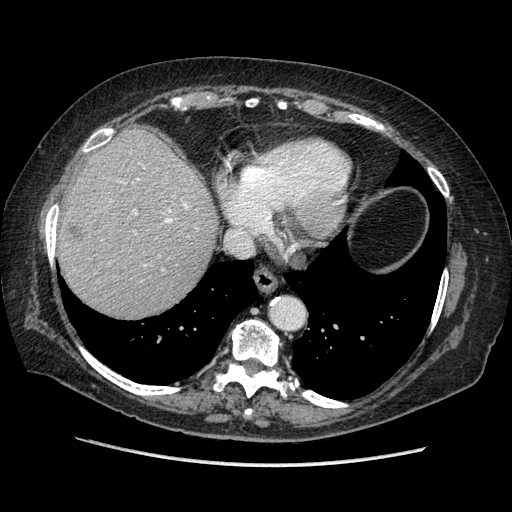

512x512; Abdomen; CT slice
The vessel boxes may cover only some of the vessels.
{"liver_tumor": ["(left=68, top=223, right=83, bottom=236)"], "hepatic_vessel": ["(left=166, top=218, right=170, bottom=220)", "(left=134, top=210, right=136, bottom=213)", "(left=162, top=268, right=164, bottom=270)"]}